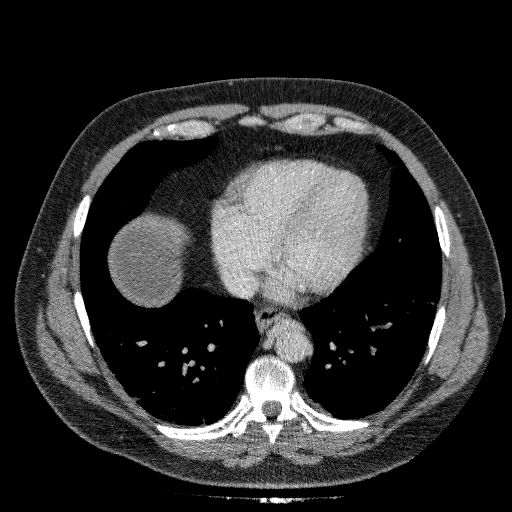
CT slice. Segmented structures:
* liver: <box>110,215,185,304</box>